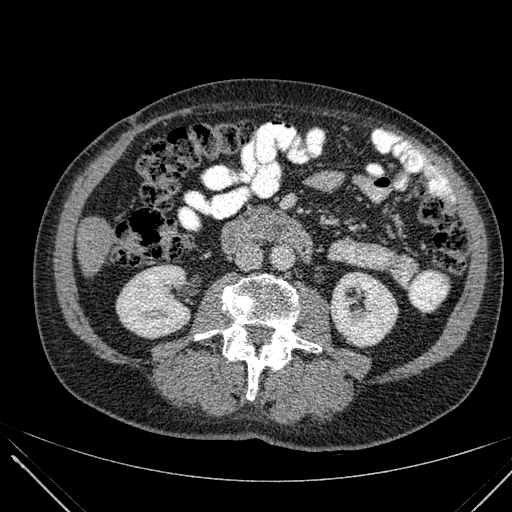
Computed tomography | Abdomen

Segmented structures:
* kidney: left=331, top=273, right=397, bottom=345; left=117, top=266, right=189, bottom=336
* liver: left=77, top=216, right=114, bottom=275